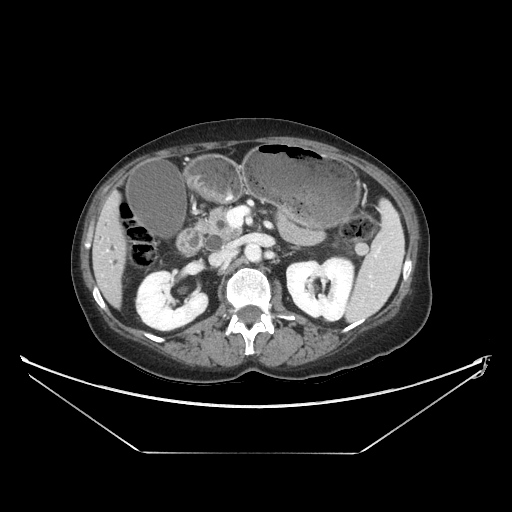
CT scan slice
Pancreas at box=[199, 208, 239, 238].